Field of view 35x49 mm, Slice 16 of 33, Medial temporal lobe, MRI slice

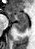 The posterior hippocampus is located at 14 22 28 32. The anterior hippocampus is bounded by 7 10 28 21.